Slice 111 of 247. 512x512 px. Computed tomography.

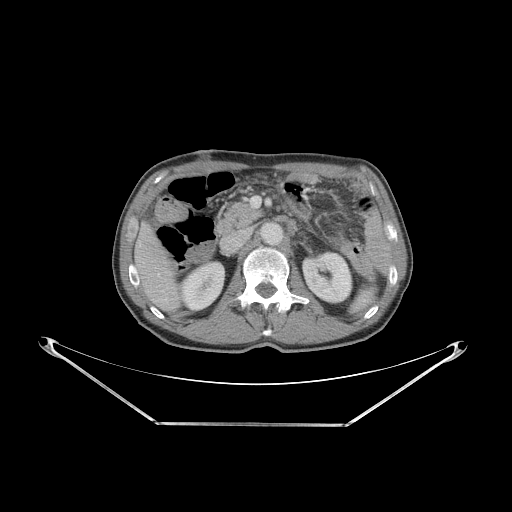

liver:
  - bbox=[134, 224, 177, 311]
kidney:
  - bbox=[182, 263, 223, 309]
  - bbox=[303, 253, 350, 301]
bone:
  - bbox=[151, 308, 163, 318]
  - bbox=[390, 229, 396, 237]
  - bbox=[390, 271, 396, 283]
  - bbox=[129, 268, 133, 283]
  - bbox=[365, 306, 377, 317]
  - bbox=[239, 248, 308, 311]